512x512, Computed tomography, Field of view 387x387 mm 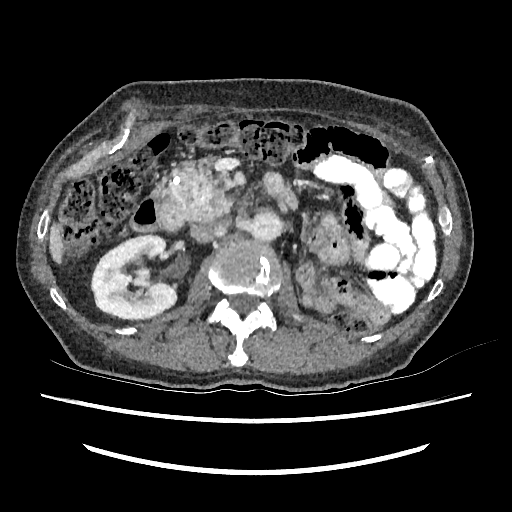

The liver is located at [x1=50, y1=225, x2=61, y2=262]. The kidney is located at [x1=92, y1=235, x2=176, y2=318].